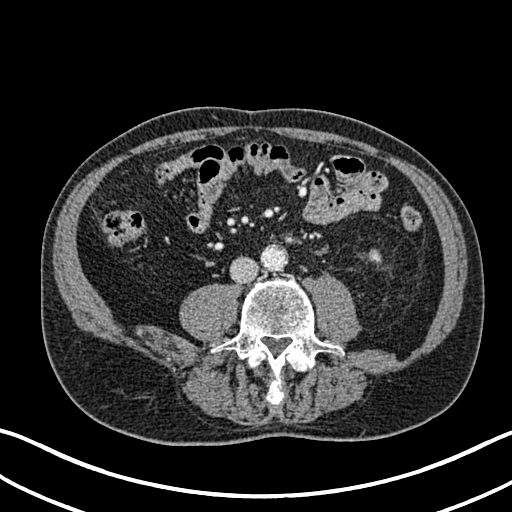
512x512, CT scan slice
Kidney: bounding box l=371, t=251, r=379, b=260.